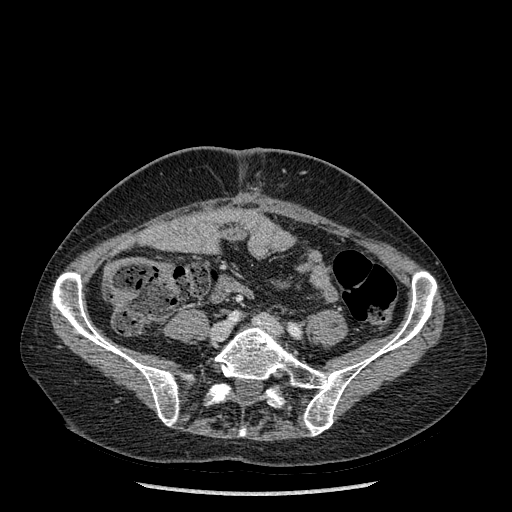

CT slice. Bone — 239:428:245:436, 262:387:284:407, 214:271:436:435, 53:272:178:426, 207:383:233:404.